Image size 512x512 | Field of view 411 mm wide, 0.80 mm slice spacing | CT image 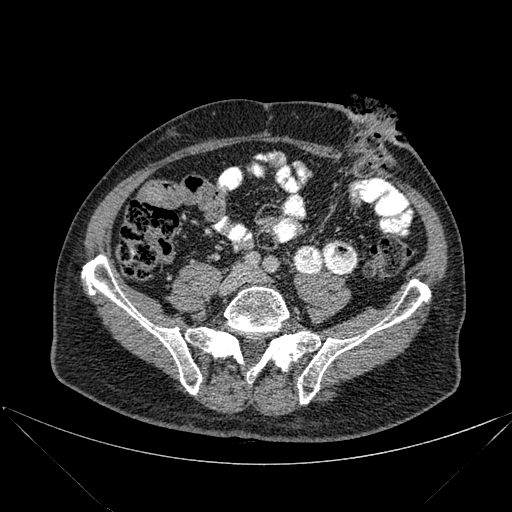

bone: (247, 279, 430, 403), (82, 255, 242, 394), (224, 287, 288, 333)